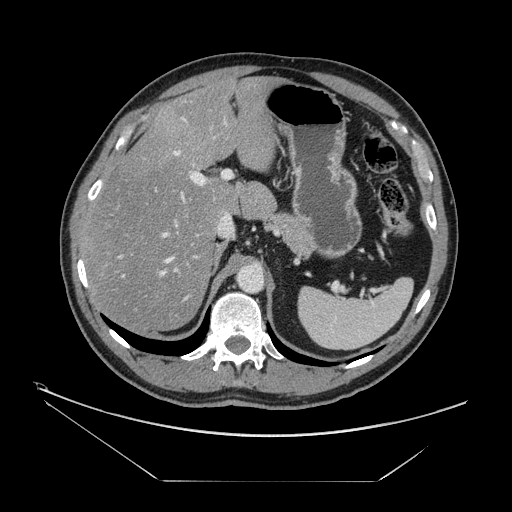
CT.

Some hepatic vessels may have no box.
Hepatic vessel at left=167, top=258, right=171, bottom=261; left=221, top=217, right=224, bottom=219; left=161, top=271, right=164, bottom=273; left=191, top=172, right=202, bottom=185; left=174, top=151, right=179, bottom=154; left=182, top=195, right=183, bottom=198; left=163, top=234, right=166, bottom=235.